512x512 px | Thorax | Image width 360 mm | CT slice

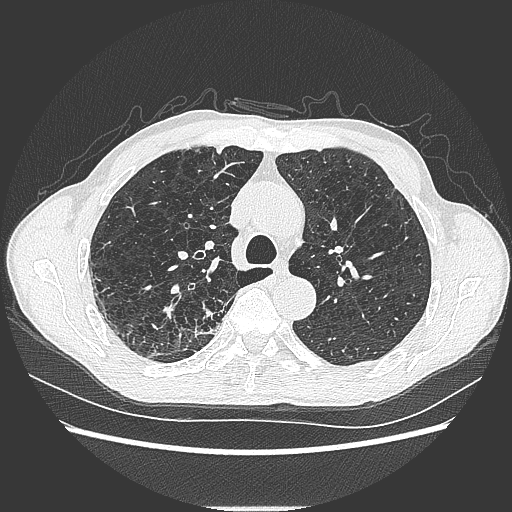
Annotated regions:
- lung tumor: bbox(194, 299, 222, 337)